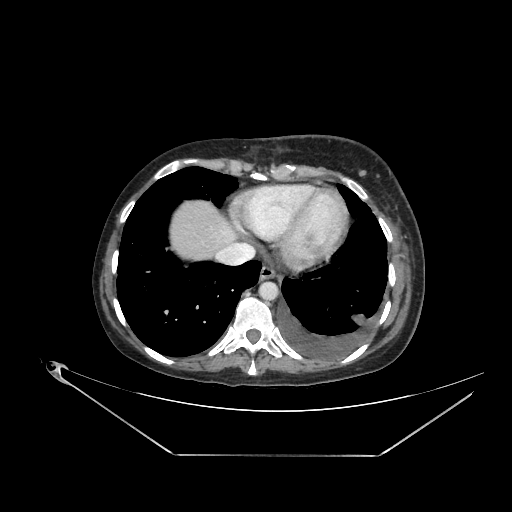
512x512. Computed tomography. - liver: box=[171, 200, 237, 261]